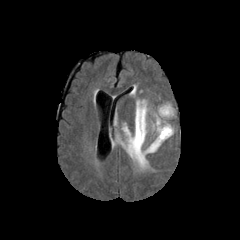
FLAIR MRI.
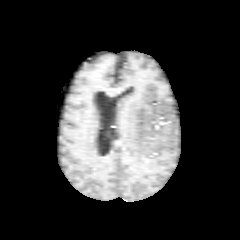
T1-weighted MRI.
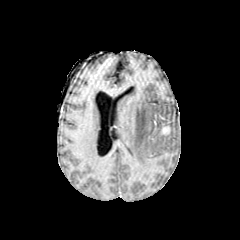
Same slice, post-contrast T1-weighted magnetic resonance.
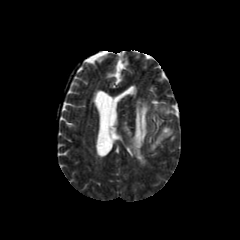
T2-weighted MR.
240x240 px, Head
Enhancing tumor — (left=161, top=126, right=169, bottom=134).
Edema — (left=125, top=100, right=173, bottom=167), (left=159, top=104, right=173, bottom=117).